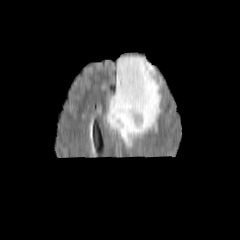
FLAIR MRI.
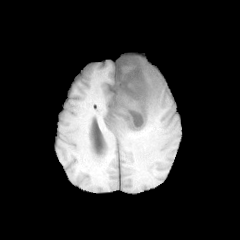
T1-weighted MRI.
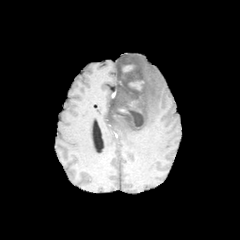
Post-contrast T1-weighted MRI.
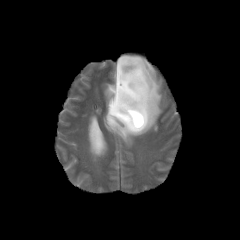
T2-weighted MR image of the same slice.
Brain
Enhancing tumor at bbox=[129, 82, 143, 90].
Non-enhancing tumor core at bbox=[116, 62, 146, 128].
Edema at bbox=[104, 55, 161, 143].